Slice 428/588; Thorax; Computed tomography

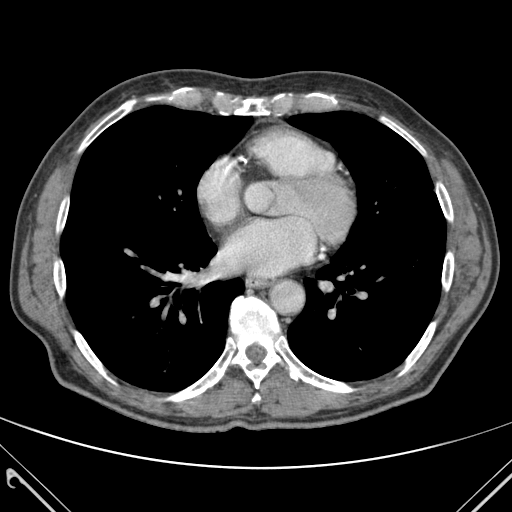
Lung = 60, 105, 252, 391; 287, 111, 445, 380.
Bone = 436, 183, 452, 220; 379, 117, 425, 153; 79, 100, 135, 150; 57, 199, 68, 242; 400, 322, 435, 374; 75, 332, 110, 380; 167, 296, 352, 401; 54, 255, 65, 297; 306, 93, 338, 103; 220, 94, 289, 114; 442, 252, 453, 289; 173, 88, 191, 93.